Slice 81/155. Brain. Image size 240x240.
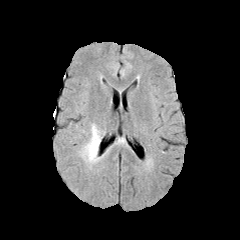
FLAIR MRI.
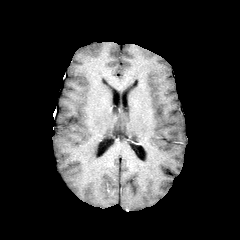
T1-weighted MR image.
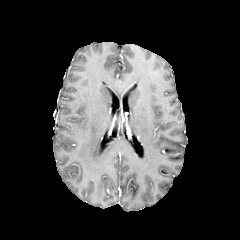
Post-contrast T1-weighted MR image of the same slice.
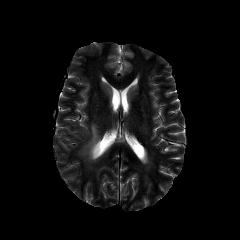
T2-weighted magnetic resonance.
edema:
  - (78,123,108,165)